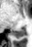

Magnetic resonance | Hippocampus
posterior_hippocampus:
  - left=12, top=28, right=25, bottom=38